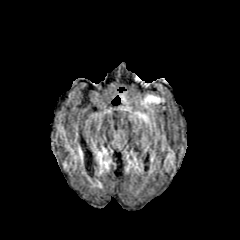
FLAIR MR.
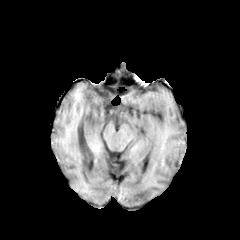
Same slice, T1-weighted MR image.
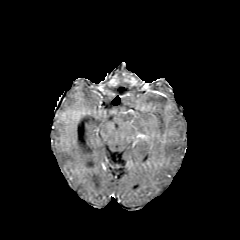
Post-contrast T1-weighted MR of the same slice.
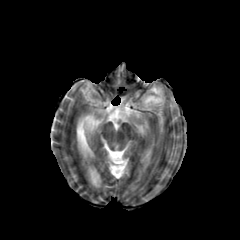
T2-weighted magnetic resonance of the same slice.
240x240 px.
The edema lies within l=144, t=95, r=160, b=103.